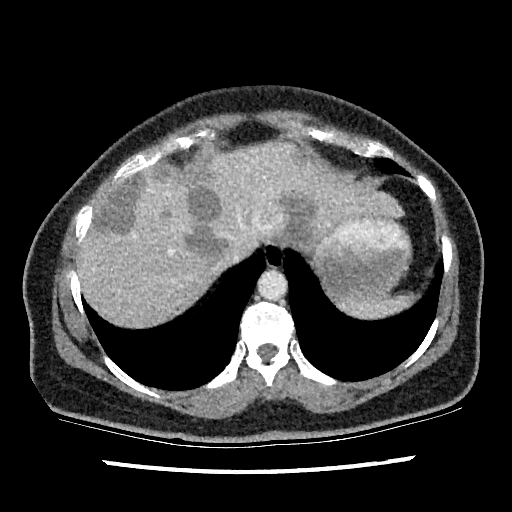 CT image
{
  "hepatic_lesion": [
    "277, 191, 316, 246",
    "94, 173, 145, 233",
    "293, 150, 306, 166",
    "156, 164, 170, 180",
    "180, 160, 227, 258"
  ],
  "liver": [
    "96, 183, 120, 214",
    "78, 144, 401, 326"
  ]
}